512x512 px | Liver | CT scan slice
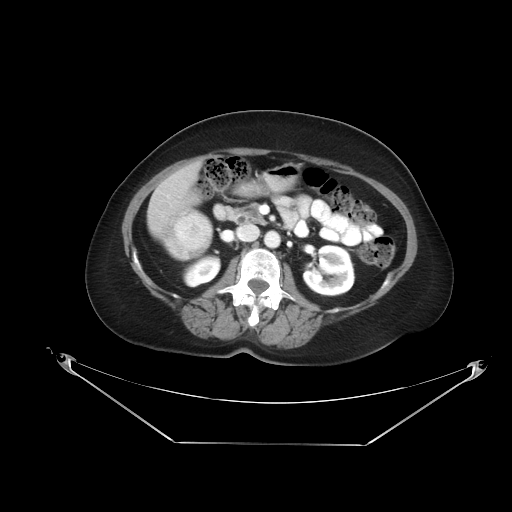
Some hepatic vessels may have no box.
{
  "liver_tumor": [
    {"x1": 165, "y1": 210, "x2": 212, "y2": 259}
  ]
}